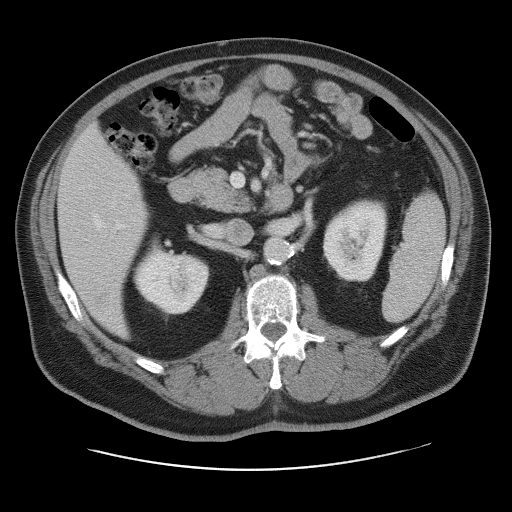 Computed tomography
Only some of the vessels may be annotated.
Findings:
* liver tumor: 88 285 112 306
* hepatic vessel: 93 215 103 228, 112 222 126 231, 231 174 242 186